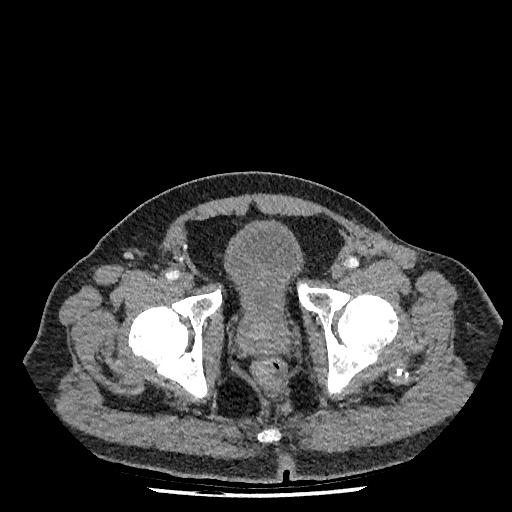

Pelvis, CT scan slice
The urinary bladder lies within box(223, 224, 304, 320).